FLAIR MRI.
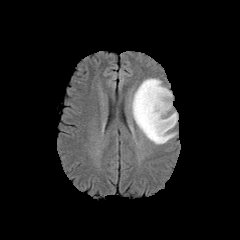
T1-weighted magnetic resonance.
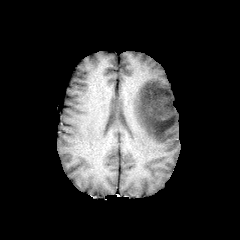
Post-contrast T1-weighted MR image.
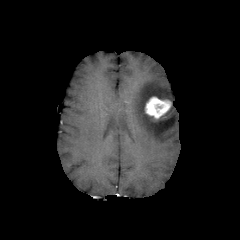
T2-weighted MR.
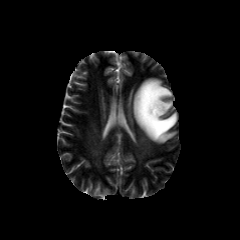
Brain | 240x240
Edema — box(131, 78, 177, 144).
Enhancing tumor — box(145, 96, 172, 120).